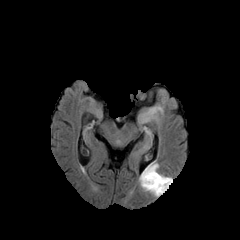
FLAIR magnetic resonance.
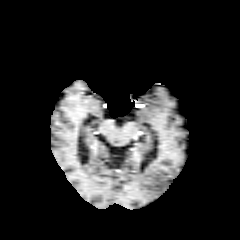
Same slice, T1-weighted magnetic resonance.
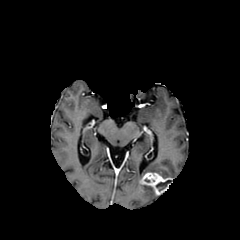
Post-contrast T1-weighted magnetic resonance of the same slice.
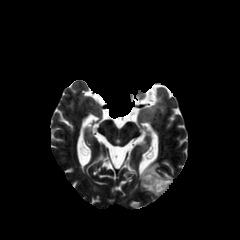
T2-weighted MR image.
Head
The edema is located at 138:160:172:197. The non-enhancing tumor core is bounded by 156:180:172:189. The enhancing tumor is at 140:172:172:195.